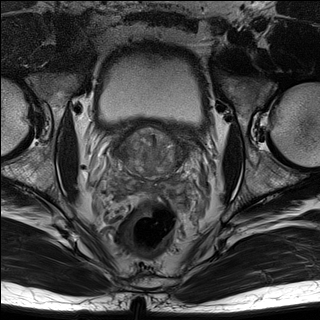
T2-weighted MR image.
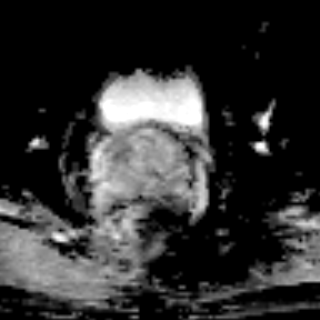
ADC MR.
<segmentation>
  <prostate_peripheral_zone>{"x1": 112, "y1": 156, "x2": 193, "y2": 188}</prostate_peripheral_zone>
  <prostate_transition_zone>{"x1": 113, "y1": 126, "x2": 193, "y2": 180}</prostate_transition_zone>
</segmentation>